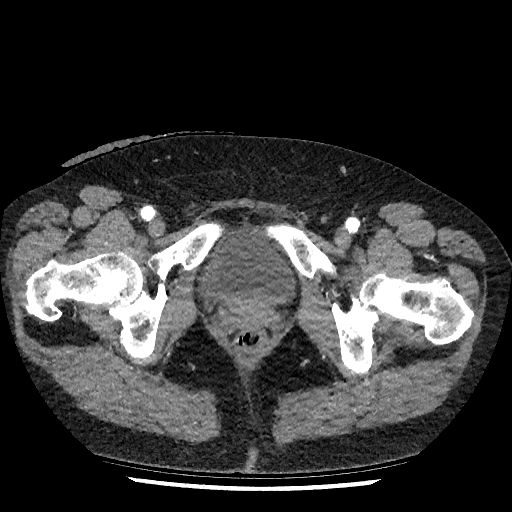

Pelvis | CT
Urinary bladder = 201 227 295 308.